FLAIR magnetic resonance.
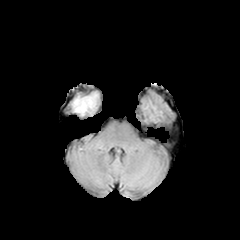
T1-weighted MR.
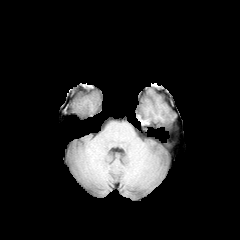
Post-contrast T1-weighted MR image.
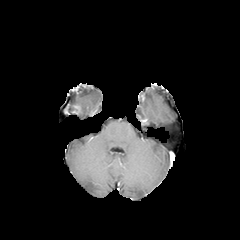
T2-weighted MRI.
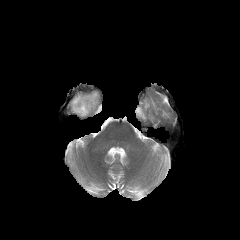
Head
edema: box(71, 92, 98, 116) | enhancing tumor: box(72, 105, 80, 114)